Brain.
FLAIR MR.
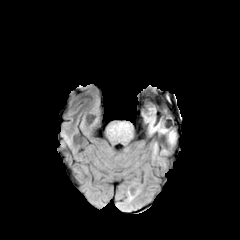
T1-weighted MRI.
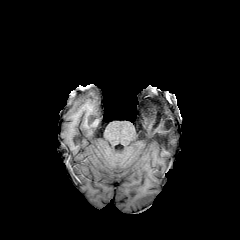
Post-contrast T1-weighted MR image.
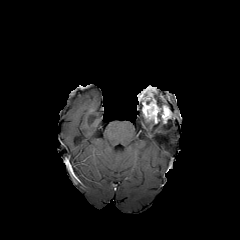
T2-weighted MRI.
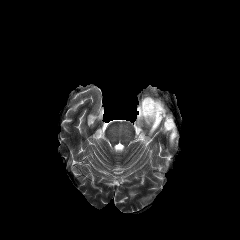
edema:
  - 144:118:176:145
  - 152:143:158:155
enhancing_tumor:
  - 142:102:161:122
non-enhancing_tumor_core:
  - 156:104:165:121